MR | Cardiac | Slice 105/130 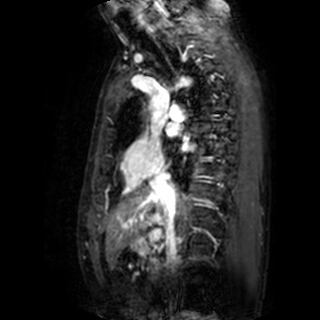 2 left atrium regions are located at (x1=165, y1=125, x2=177, y2=136), (x1=183, y1=143, x2=195, y2=150).